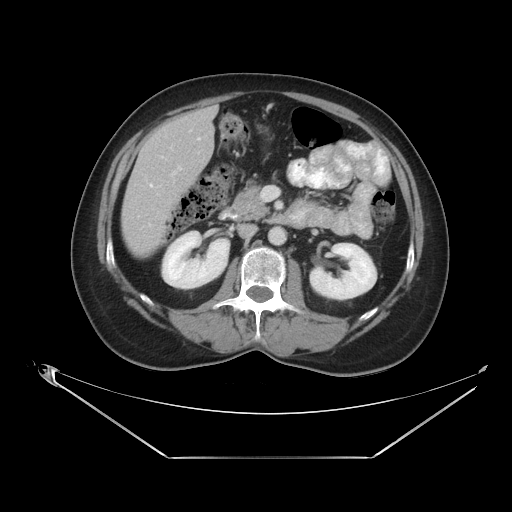 Abdomen; 512x512; CT
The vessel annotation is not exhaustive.
hepatic vessel: {"x1": 170, "y1": 165, "x2": 181, "y2": 176}